Liver; Computed tomography

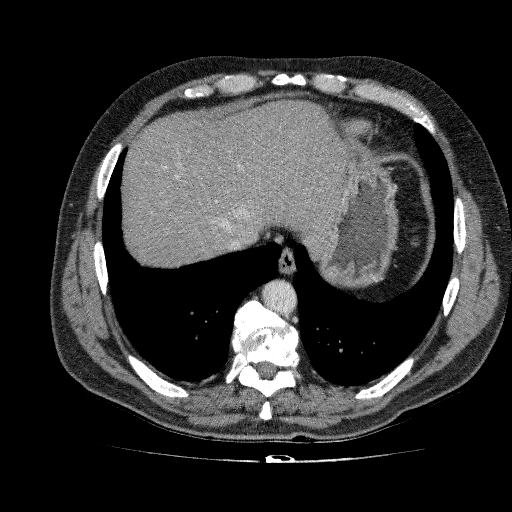
The liver is at x1=121 y1=99 x2=343 y2=268.